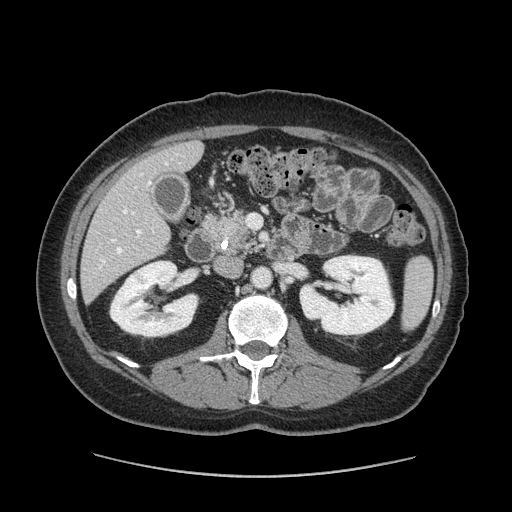 Image size 512x512. Computed tomography.

<segmentation>
  <pancreatic_tumor>225,223,246,244</pancreatic_tumor>
  <pancreas>205,211,250,249</pancreas>
</segmentation>